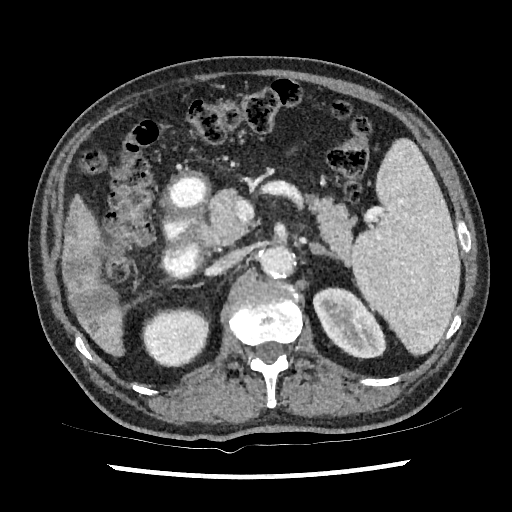
CT slice
2 kidney regions appear at 144, 311, 207, 365; 313, 288, 385, 357. 4 liver regions are bounded by 65, 196, 103, 261; 66, 272, 112, 302; 64, 234, 73, 259; 80, 295, 122, 354. 3 liver lesion regions are located at 72, 204, 79, 212; 72, 286, 113, 332; 63, 217, 100, 283.